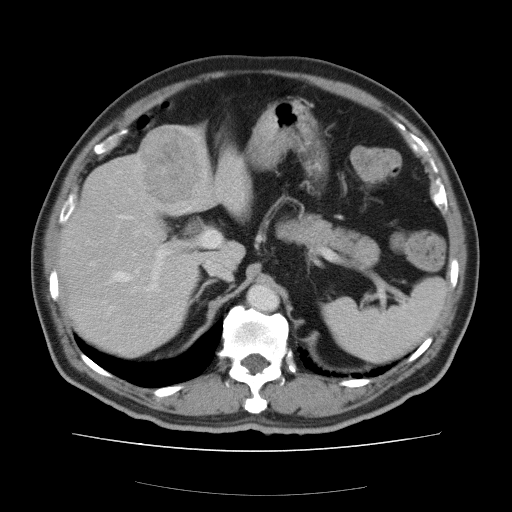
CT scan slice. Abdomen.

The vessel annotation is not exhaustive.
The liver tumor is located at rect(142, 131, 198, 202). 6 hepatic vessel regions are located at rect(201, 230, 220, 247); rect(108, 306, 110, 312); rect(120, 216, 123, 217); rect(148, 247, 170, 287); rect(135, 269, 137, 272); rect(112, 271, 129, 280).